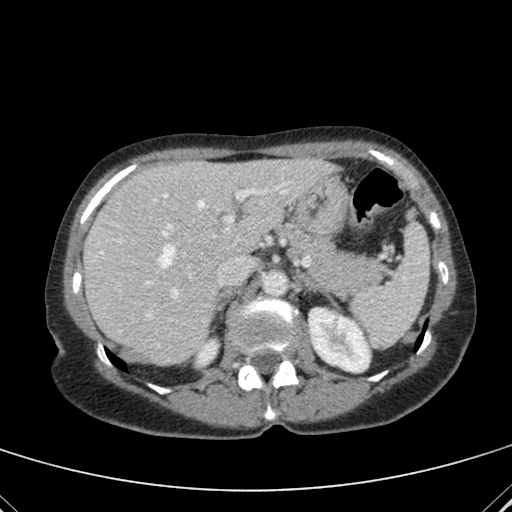 CT scan slice

Liver: bounding box [83, 159, 337, 362].
Kidney: bounding box [198, 341, 216, 364], [309, 308, 369, 365].